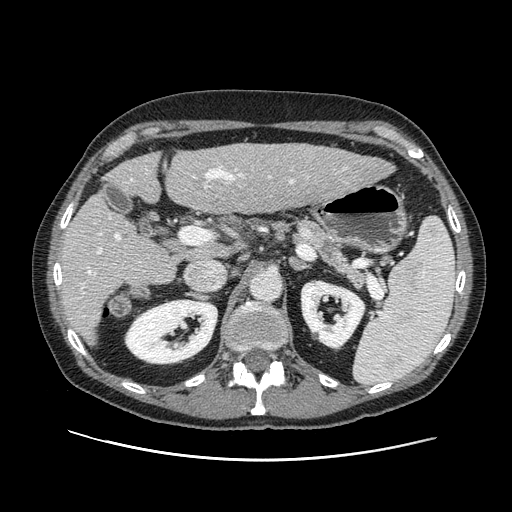 Image size 512x512, CT scan slice
Pancreatic tumor: bounding box (x1=322, y1=239, x2=332, y2=256).